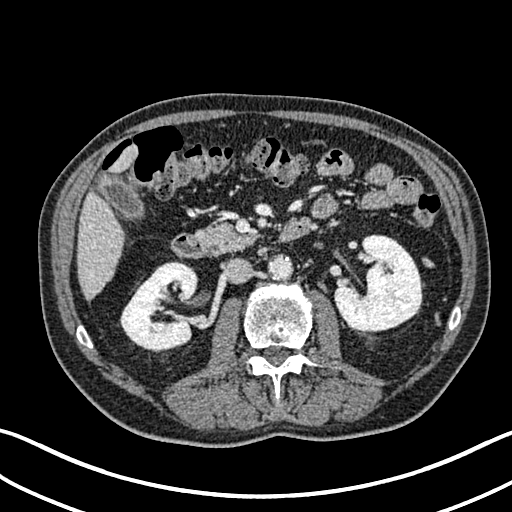

Liver; CT slice

{
  "kidney": [
    "121:263:196:349",
    "335:235:421:330"
  ],
  "liver": [
    "78:189:123:298",
    "110:146:137:171"
  ]
}